FLAIR MR.
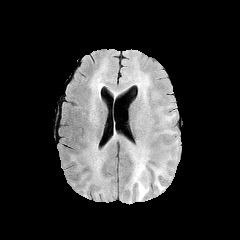
T1-weighted MR image.
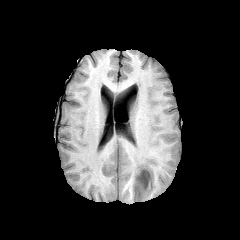
Post-contrast T1-weighted MR.
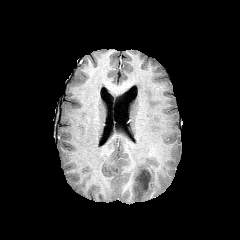
T2-weighted magnetic resonance.
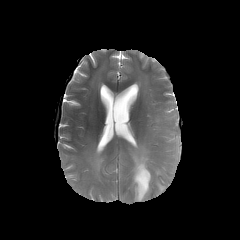
Brain.
Non-enhancing tumor core at [x1=136, y1=169, x2=150, y2=192].
Edema at [x1=83, y1=144, x2=104, y2=177], [x1=136, y1=183, x2=149, y2=200], [x1=129, y1=146, x2=165, y2=191].